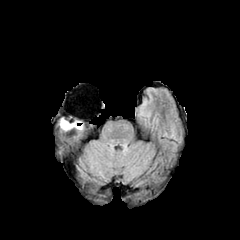
FLAIR MR.
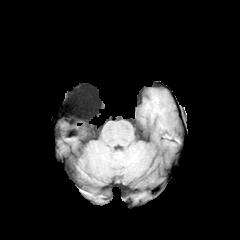
T1-weighted MR image of the same slice.
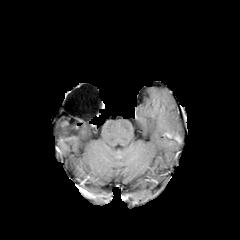
Same slice, post-contrast T1-weighted magnetic resonance.
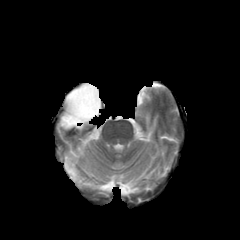
T2-weighted MR image.
Head
The edema is bounded by bbox(59, 118, 82, 130).